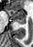

MR; Hippocampus
The anterior hippocampus is at 5,9,25,22. The posterior hippocampus is bounded by 18,23,25,24.